FLAIR magnetic resonance.
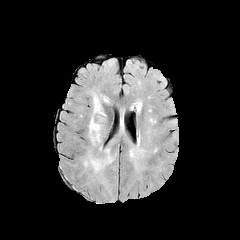
T1-weighted MR image.
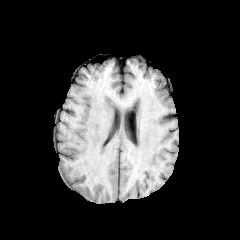
Post-contrast T1-weighted magnetic resonance.
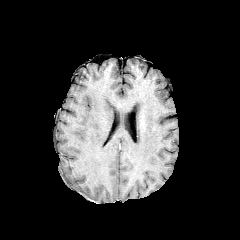
T2-weighted MRI.
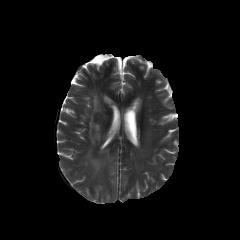
• edema: <bbox>104, 148, 110, 162</bbox>, <bbox>92, 94, 106, 120</bbox>, <bbox>91, 160, 100, 170</bbox>, <bbox>89, 115, 103, 145</bbox>